Field of view 700 mm wide, 3.27 mm slice spacing | Slice 78/536 | CT image
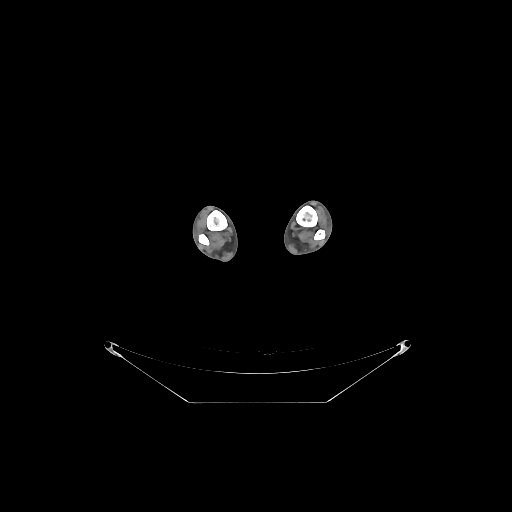

Bone = <box>314,229,325,240</box>, <box>198,234,209,245</box>, <box>207,210,227,230</box>, <box>296,205,317,226</box>.